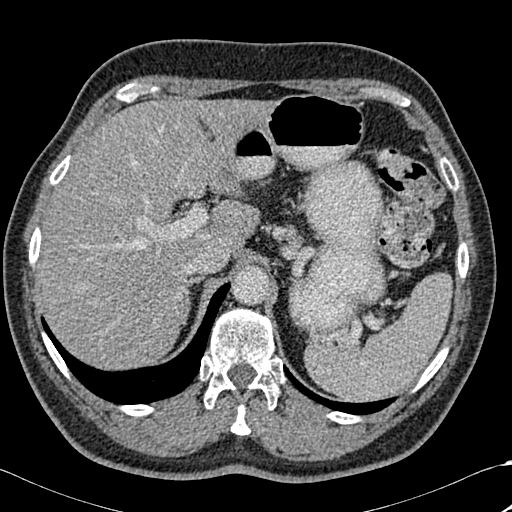 CT scan slice | Abdomen | Image size 512x512
Segmented structures:
* liver: rect(39, 100, 271, 369); rect(221, 201, 259, 243)
* lung: rect(284, 366, 395, 414); rect(41, 283, 230, 404)
* bone: rect(445, 166, 458, 189); rect(43, 334, 68, 376); rect(458, 243, 468, 277); rect(123, 91, 134, 99); rect(231, 405, 249, 435); rect(29, 228, 40, 263); rect(50, 161, 67, 184); rect(415, 348, 447, 389); rect(200, 309, 285, 407); rect(327, 412, 359, 423); rect(121, 405, 153, 415)